CT image. Slice 43/97.
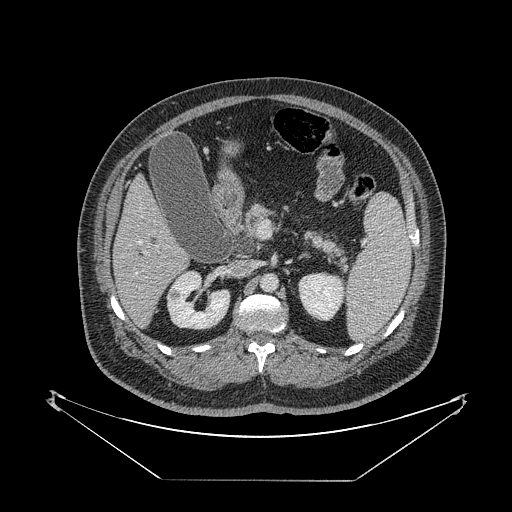
pancreas:
  - 245,206,268,240
  - 308,233,341,255